240x240. Brain.
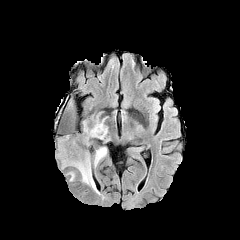
FLAIR magnetic resonance.
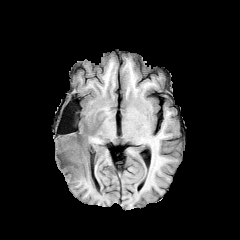
Same slice, T1-weighted MRI.
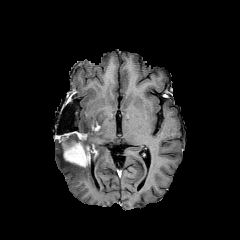
Post-contrast T1-weighted MRI.
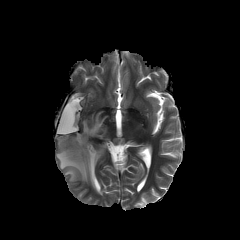
T2-weighted magnetic resonance.
<segmentation>
  <edema><bbox>86, 112, 109, 145</bbox>, <bbox>58, 146, 106, 193</bbox>, <bbox>83, 120, 91, 132</bbox></edema>
  <non-enhancing_tumor_core><bbox>56, 129, 95, 165</bbox></non-enhancing_tumor_core>
  <enhancing_tumor><bbox>64, 143, 89, 167</bbox></enhancing_tumor>
</segmentation>